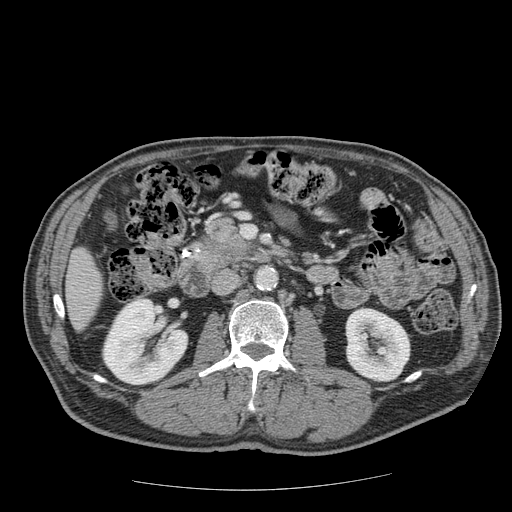

Computed tomography; Image size 512x512

Pancreas — 191, 216, 249, 267.
Pancreatic tumor — 200, 218, 252, 259.